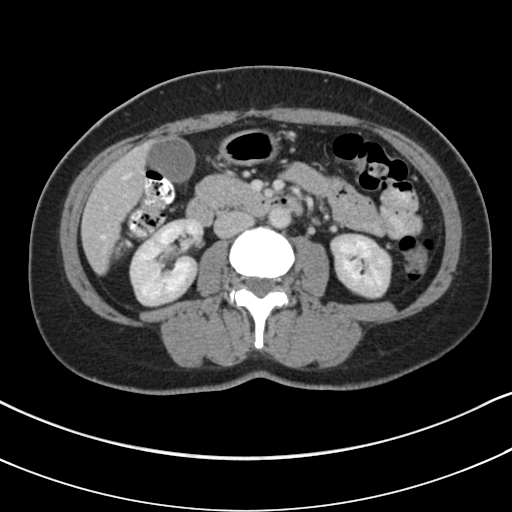 512x512, Computed tomography

{
  "pancreas": [
    "bbox=[195, 175, 260, 209]"
  ]
}